CT image. Image width 440 mm.
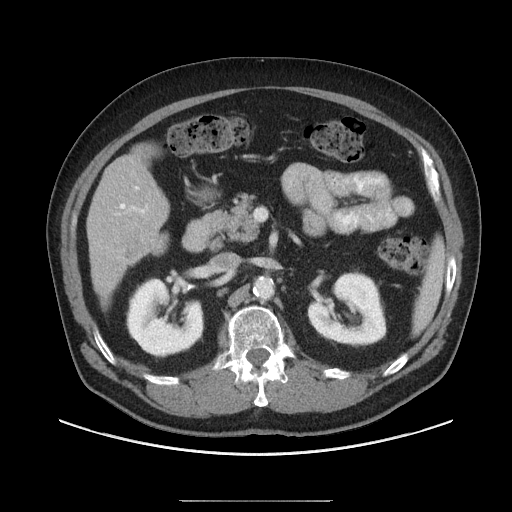

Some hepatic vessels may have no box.
{
  "liver_tumor": [
    "bbox=[123, 236, 141, 258]"
  ],
  "hepatic_vessel": [
    "bbox=[136, 187, 137, 189]",
    "bbox=[121, 204, 124, 208]",
    "bbox=[130, 207, 144, 212]"
  ]
}